CT scan slice
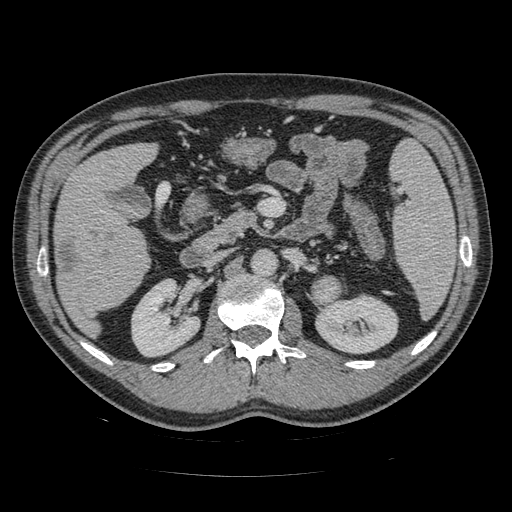

Findings:
* pancreatic tumor: bbox=[312, 276, 341, 303]
* pancreas: bbox=[217, 211, 253, 238]